FLAIR MR.
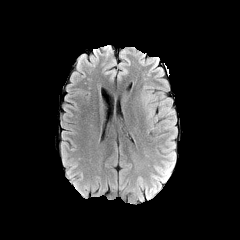
T1-weighted MR image.
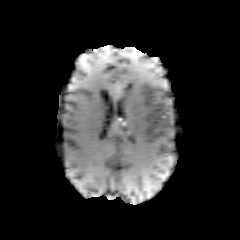
Post-contrast T1-weighted MRI.
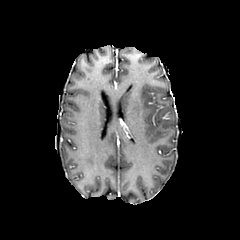
T2-weighted MR image.
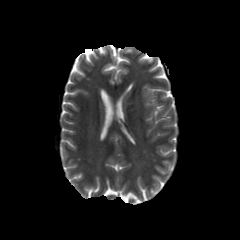
Head; 240x240 px
3 edema regions are located at box(158, 98, 175, 116); box(145, 94, 153, 103); box(165, 116, 177, 140).